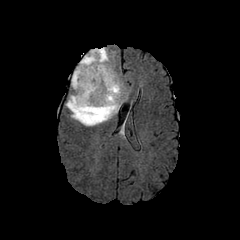
FLAIR MR.
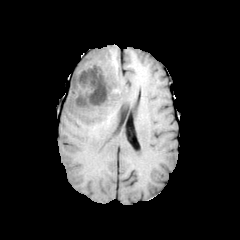
T1-weighted MRI of the same slice.
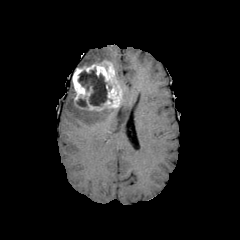
Post-contrast T1-weighted MRI.
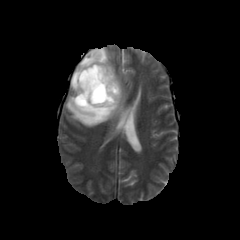
T2-weighted magnetic resonance of the same slice.
{
  "non-enhancing_tumor_core": [
    "rect(80, 58, 95, 66)",
    "rect(76, 98, 87, 106)",
    "rect(91, 51, 100, 59)",
    "rect(78, 69, 107, 107)"
  ],
  "edema": [
    "rect(65, 92, 120, 126)",
    "rect(82, 47, 110, 62)"
  ],
  "enhancing_tumor": [
    "rect(72, 60, 122, 110)"
  ]
}